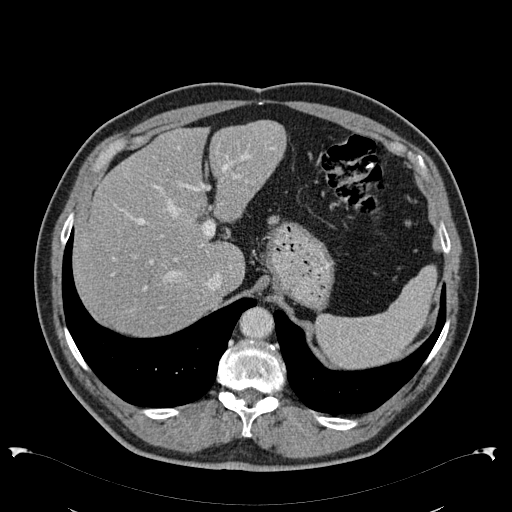
CT image. <segmentation>
  <liver><bbox>74, 127, 244, 334</bbox>, <bbox>209, 121, 285, 222</bbox></liver>
</segmentation>